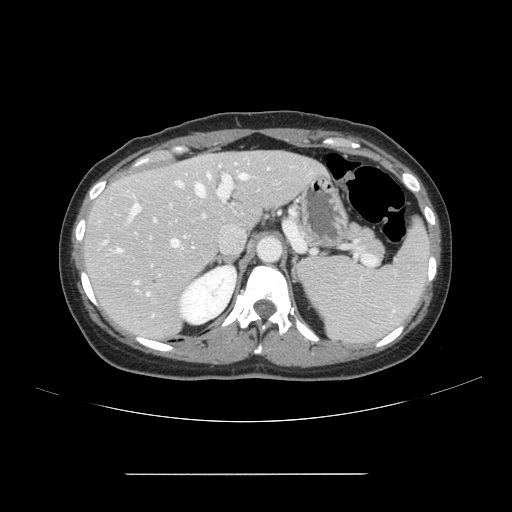

CT slice. Liver. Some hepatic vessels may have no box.
hepatic_vessel:
  - rect(235, 162, 236, 164)
  - rect(203, 215, 205, 216)
  - rect(130, 203, 139, 218)
  - rect(171, 239, 179, 246)
  - rect(196, 183, 204, 196)
  - rect(174, 181, 182, 186)
  - rect(135, 282, 137, 284)
  - rect(154, 219, 155, 221)
  - rect(207, 173, 210, 177)
  - rect(267, 167, 269, 169)
  - rect(217, 175, 232, 201)
  - rect(116, 249, 121, 251)
  - rect(147, 292, 150, 295)
  - rect(104, 241, 106, 243)
  - rect(239, 173, 247, 179)